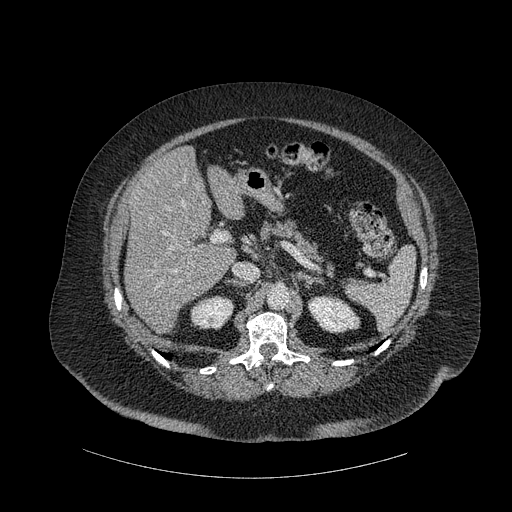

CT
{"bone": ["114, 288, 121, 309", "200, 367, 215, 373", "375, 340, 390, 354", "230, 312, 309, 369", "333, 360, 353, 365", "152, 350, 169, 367", "420, 268, 426, 288"], "kidney": ["192, 297, 232, 327", "309, 297, 358, 331"], "liver": ["125, 145, 235, 333", "207, 166, 243, 217"]}